MR, Image size 34x53, Slice 24 of 37, Hippocampus 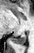 * posterior hippocampus: box=[14, 32, 25, 44]